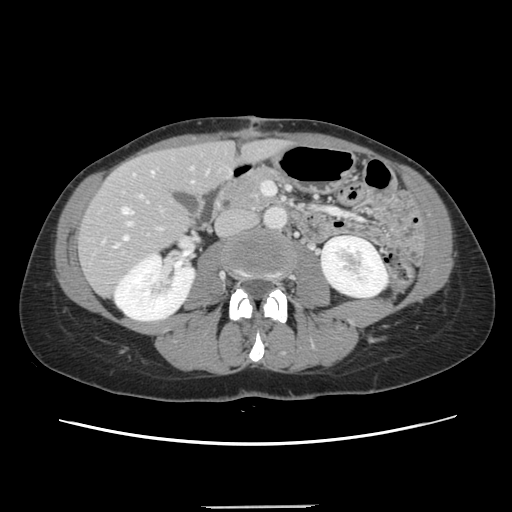 CT

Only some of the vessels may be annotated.
{"hepatic_vessel": ["bbox(139, 195, 142, 197)", "bbox(151, 171, 153, 174)", "bbox(114, 244, 118, 246)", "bbox(123, 236, 127, 239)", "bbox(126, 222, 131, 225)", "bbox(122, 207, 132, 214)", "bbox(190, 167, 192, 168)", "bbox(157, 228, 160, 229)", "bbox(145, 200, 147, 202)"]}